Image width 240 mm; Head; Slice 71 of 155
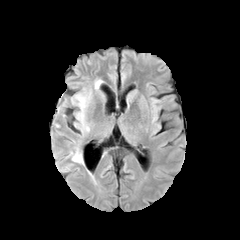
FLAIR MR.
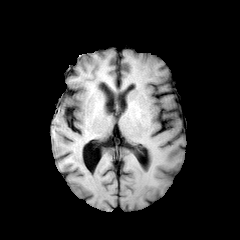
Same slice, T1-weighted MR image.
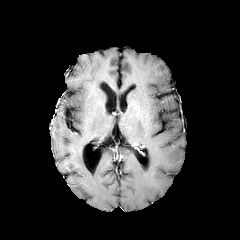
Post-contrast T1-weighted magnetic resonance.
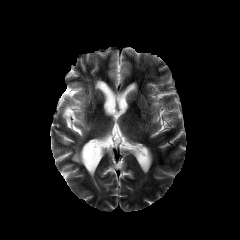
Same slice, T2-weighted magnetic resonance.
<segmentation>
  <edema>[94, 79, 102, 90], [69, 88, 92, 136], [68, 147, 83, 164]</edema>
</segmentation>